FLAIR MRI.
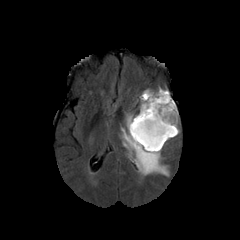
T1-weighted MR.
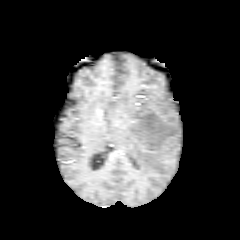
Post-contrast T1-weighted MR image.
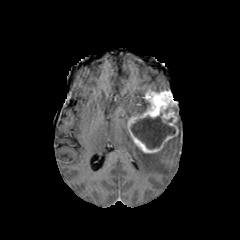
T2-weighted magnetic resonance.
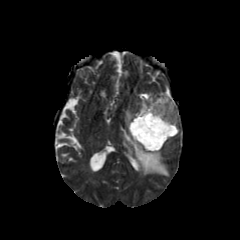
Brain
Enhancing tumor = bbox(127, 89, 179, 153).
Edema = bbox(136, 90, 146, 113); bbox(121, 128, 169, 176).
Non-enhancing tumor core = bbox(131, 116, 175, 148).